Liver | CT image
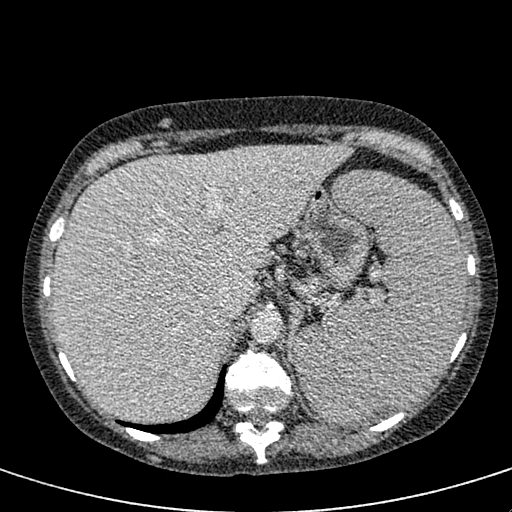 <segmentation>
  <liver>box(54, 146, 355, 419)</liver>
</segmentation>